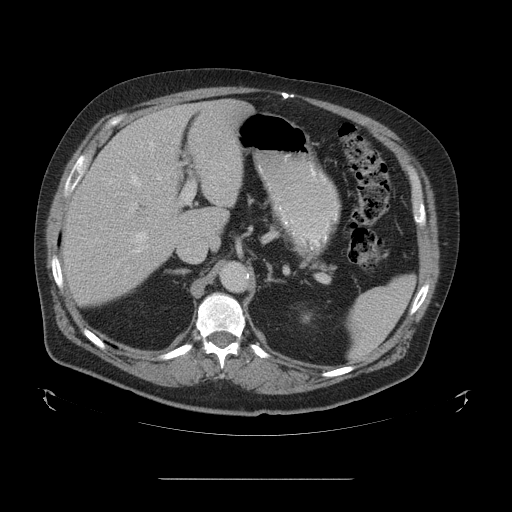
Abdomen, Computed tomography
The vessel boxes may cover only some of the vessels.
Principal 15 of 16 hepatic vessel regions = box(129, 202, 137, 212); box(134, 140, 154, 157); box(128, 169, 141, 187); box(155, 173, 162, 183); box(124, 232, 125, 234); box(117, 257, 125, 264); box(163, 185, 168, 189); box(179, 244, 202, 262); box(160, 209, 163, 211); box(100, 173, 120, 185); box(183, 185, 193, 200); box(209, 176, 213, 187); box(128, 231, 148, 253); box(217, 202, 219, 204); box(146, 194, 149, 198).